FLAIR MR.
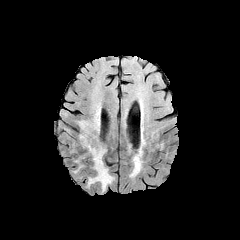
T1-weighted magnetic resonance.
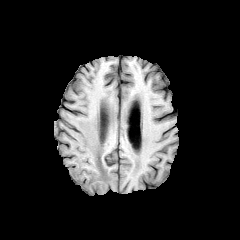
Post-contrast T1-weighted magnetic resonance.
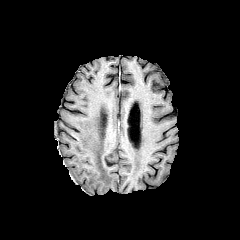
T2-weighted MR image.
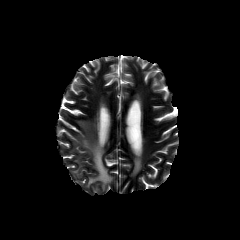
Edema = x1=74 y1=157 x2=83 y2=173, x1=131 y1=154 x2=141 y2=175, x1=78 y1=112 x2=113 y2=191.